Head
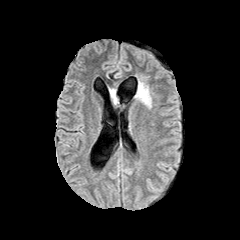
FLAIR magnetic resonance.
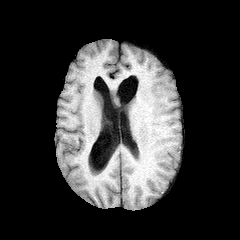
T1-weighted MR image of the same slice.
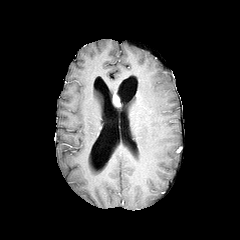
Post-contrast T1-weighted MR of the same slice.
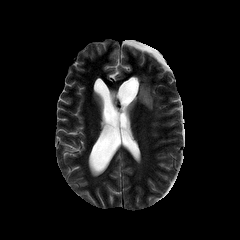
T2-weighted MR.
Findings:
* enhancing tumor: <box>113,92,119,105</box>
* edema: <box>135,80,152,108</box>